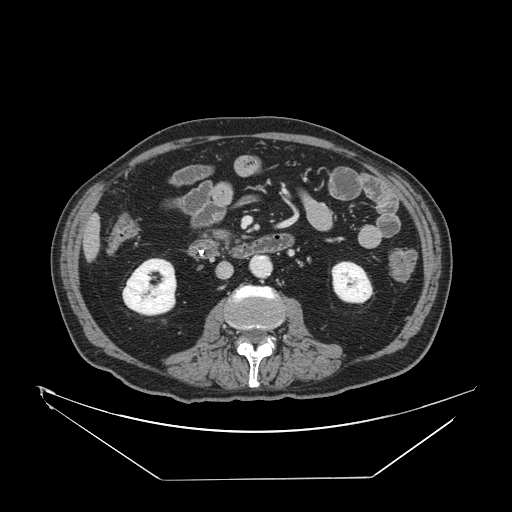
Computed tomography. Pancreatic tumor: bounding box {"x1": 215, "y1": 230, "x2": 225, "y2": 236}.
Pancreas: bounding box {"x1": 209, "y1": 227, "x2": 235, "y2": 243}.